CT scan slice.
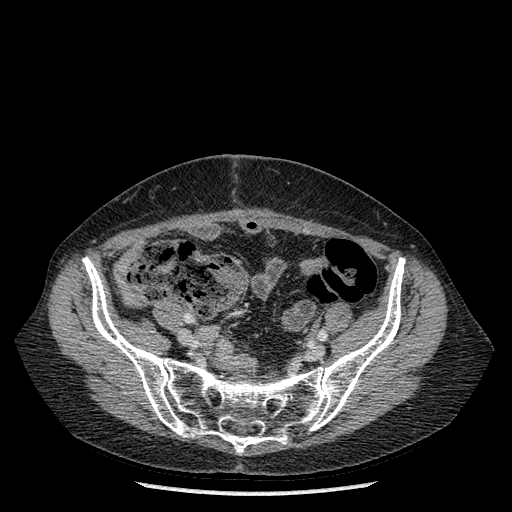
Bone at [x1=82, y1=257, x2=405, y2=454].